CT image. Field of view 339 mm wide, 2.50 mm slice spacing.
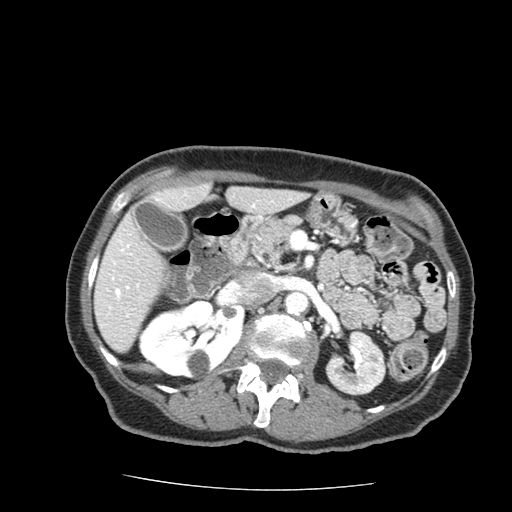
pancreas: [244,215,302,269]